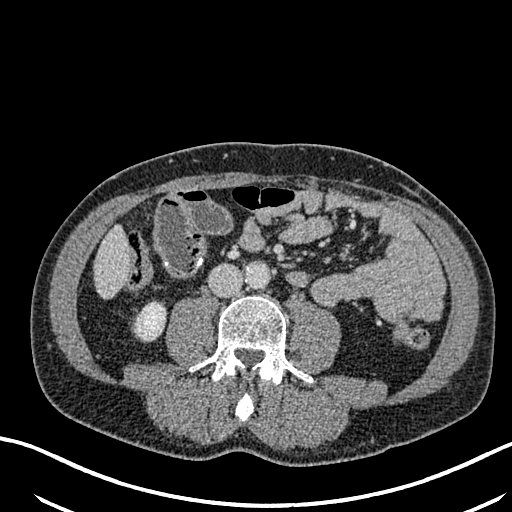

CT scan slice
Annotated regions:
- kidney: [135,303,165,340]
- liver: [95,225,127,297]